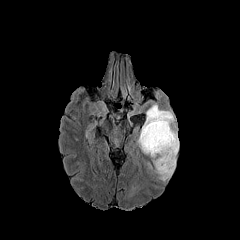
FLAIR MRI.
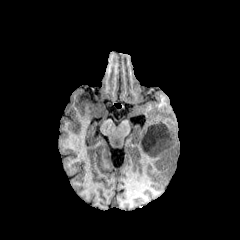
T1-weighted magnetic resonance of the same slice.
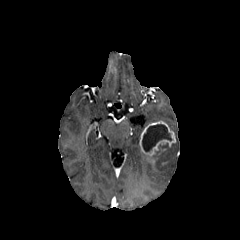
Post-contrast T1-weighted MR of the same slice.
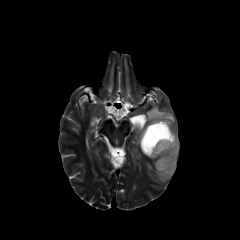
T2-weighted MR image.
Image size 240x240; Brain
Edema: 139 104 179 181.
Non-enhancing tumor core: 141 122 171 151.
Enhancing tumor: 139 120 175 157.